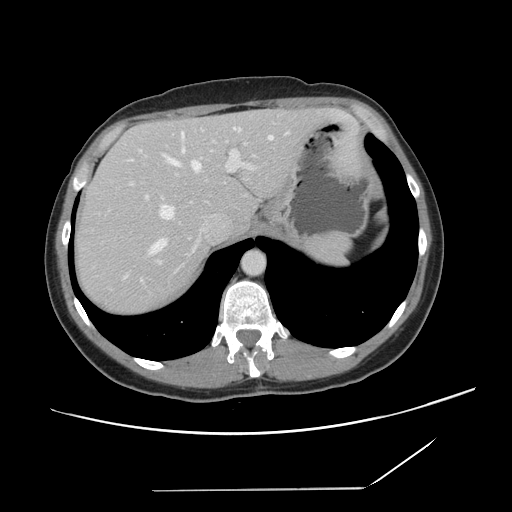
Liver | CT scan slice

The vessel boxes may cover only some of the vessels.
The principal 15 hepatic vessel regions (of 19) are located at (x1=160, y1=205, x2=173, y2=218), (x1=124, y1=275, x2=127, y2=277), (x1=286, y1=132, x2=288, y2=134), (x1=145, y1=196, x2=148, y2=198), (x1=162, y1=154, x2=179, y2=165), (x1=233, y1=128, x2=240, y2=131), (x1=150, y1=239, x2=166, y2=253), (x1=182, y1=147, x2=184, y2=152), (x1=192, y1=161, x2=200, y2=171), (x1=182, y1=131, x2=183, y2=136), (x1=129, y1=183, x2=132, y2=184), (x1=201, y1=129, x2=203, y2=130), (x1=269, y1=136, x2=272, y2=139), (x1=158, y1=261, x2=161, y2=263), (x1=226, y1=150, x2=253, y2=170).